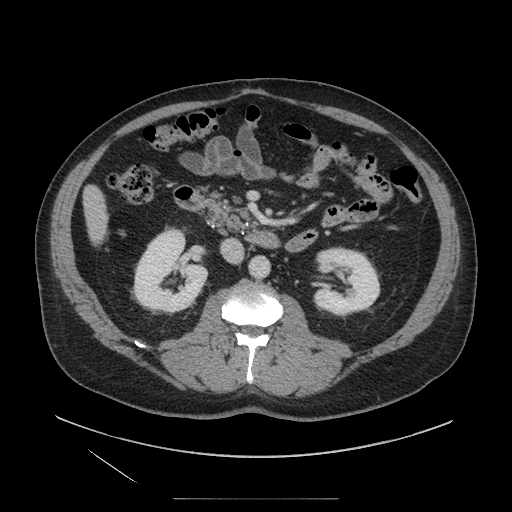

Computed tomography.
Findings:
• pancreas: (197, 186, 248, 233)